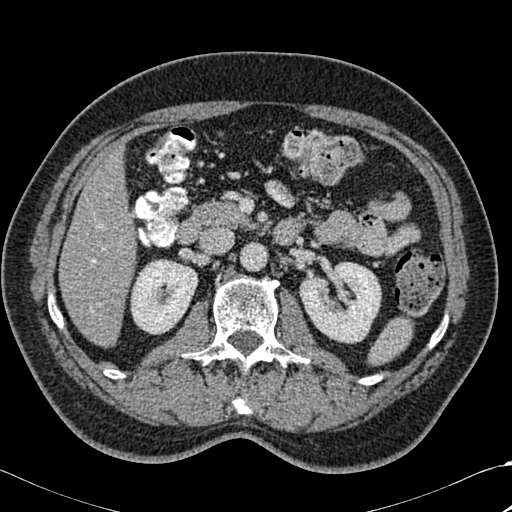
CT. 512x512 px.

<segmentation>
  <liver>bbox=[60, 149, 136, 345]</liver>
  <kidney>bbox=[300, 263, 380, 342]; bbox=[131, 260, 197, 333]</kidney>
  <bone>bbox=[360, 375, 379, 384]; bbox=[234, 395, 250, 413]; bbox=[48, 295, 62, 327]; bbox=[190, 278, 308, 371]; bbox=[430, 319, 447, 347]; bbox=[104, 369, 124, 378]</bone>
</segmentation>